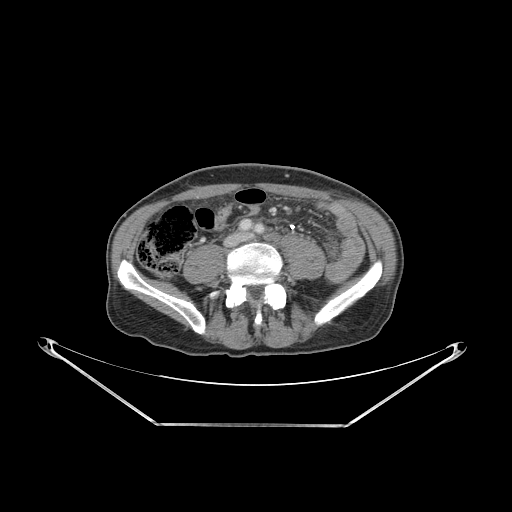 CT scan slice, Image size 512x512
Bone = 315 262 381 323, 226 243 285 328, 118 260 204 333.